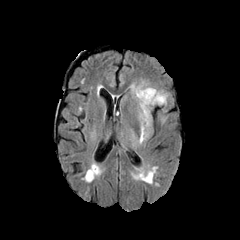
FLAIR MR image.
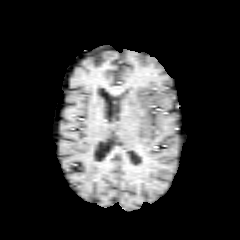
T1-weighted MR.
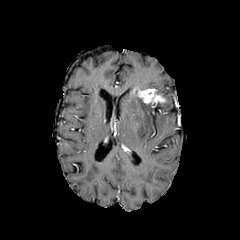
Post-contrast T1-weighted MR image.
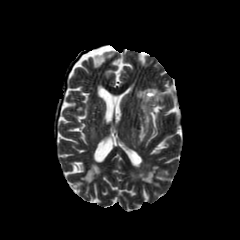
T2-weighted MRI.
240x240.
Edema — bbox(129, 84, 168, 143).
Enhancing tumor — bbox(140, 89, 163, 102).